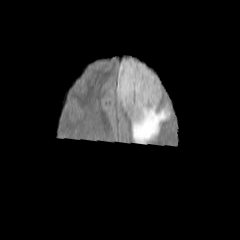
FLAIR MRI.
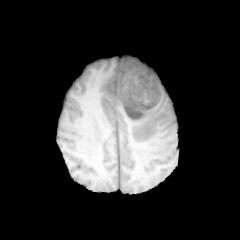
Same slice, T1-weighted MRI.
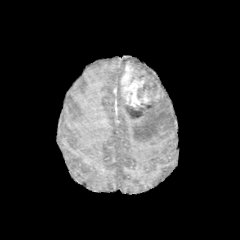
Post-contrast T1-weighted MRI.
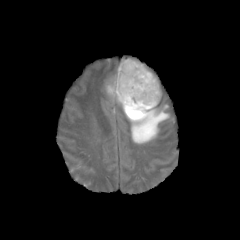
T2-weighted MRI.
Brain.
edema: [126, 101, 170, 143], [103, 57, 148, 111] | non-enhancing tumor core: [125, 95, 162, 119], [127, 61, 160, 96] | enhancing tumor: [120, 62, 159, 107]